Abdomen | CT
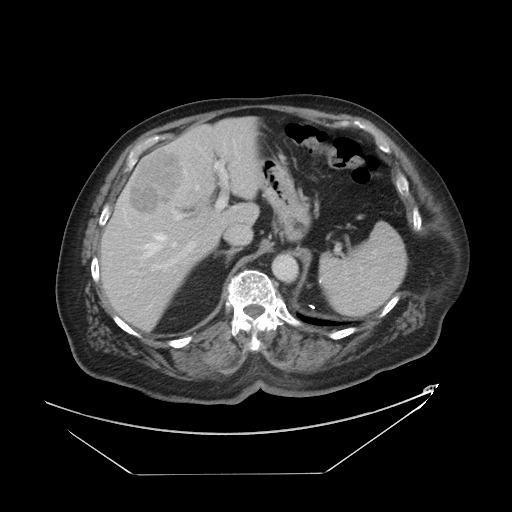 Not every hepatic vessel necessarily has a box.
hepatic vessel: [x1=189, y1=242, x2=194, y2=245], [x1=215, y1=162, x2=219, y2=170] | liver tumor: [x1=128, y1=150, x2=184, y2=215]